CT | Abdomen 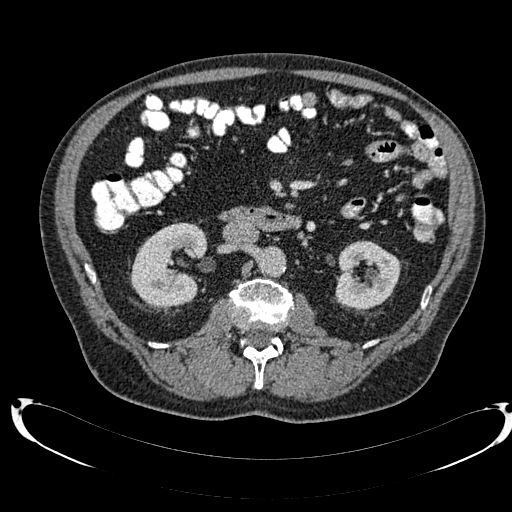

Kidney at 131:223:206:308, 335:241:400:309.